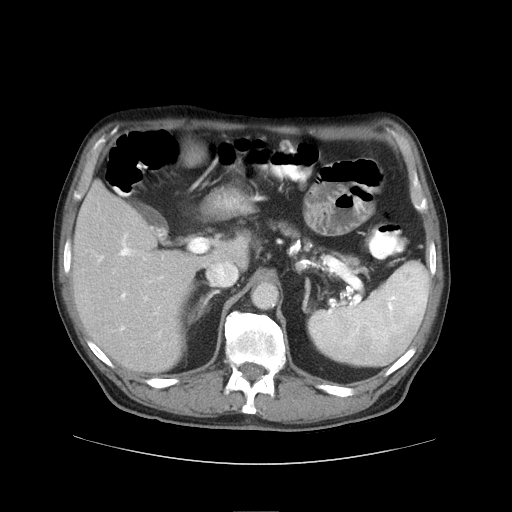
Liver | 512x512 | CT slice
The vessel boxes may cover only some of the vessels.
3 hepatic vessel regions appear at 122 294 125 296, 143 257 145 258, 119 245 135 255.